Liver | Slice index 388 | CT slice

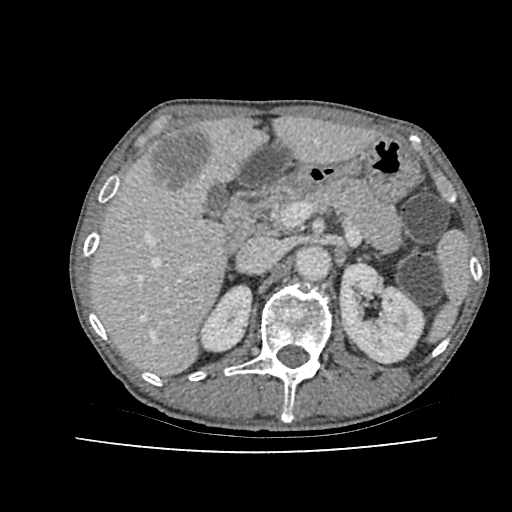
Segmented structures:
- kidney: box=[202, 286, 250, 350]; box=[341, 264, 422, 362]
- liver: box=[92, 118, 372, 372]
- focal liver lesion: box=[145, 130, 207, 191]